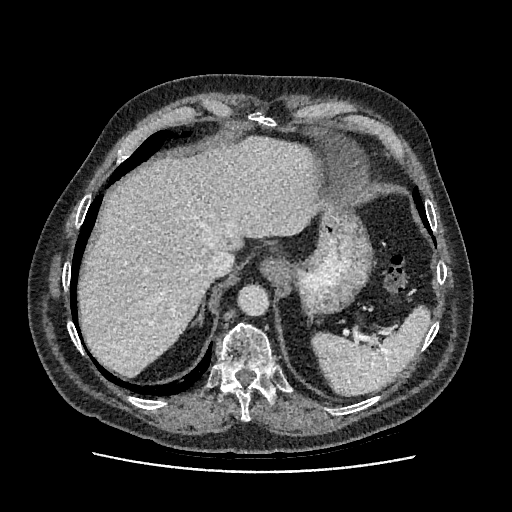 CT.

Liver: bounding box left=79, top=137, right=320, bottom=376.